Field of view 306 mm wide, 1.25 mm slice spacing, CT slice, Liver

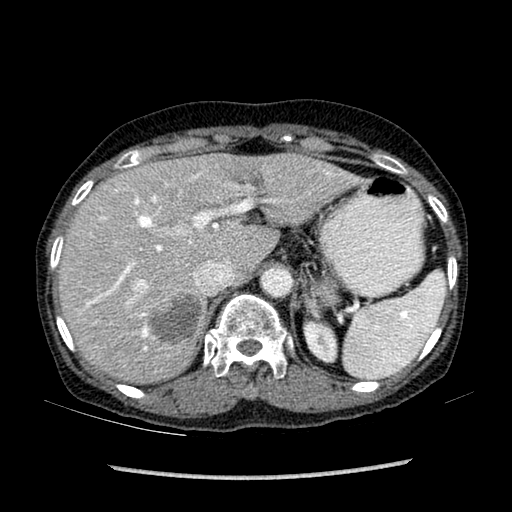 The kidney is at bbox(305, 324, 335, 360). The focal liver lesion lies within bbox(147, 293, 202, 344). The liver appears at bbox(58, 154, 365, 383).